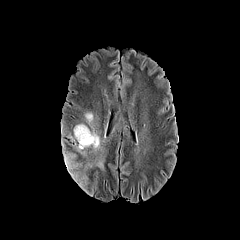
FLAIR magnetic resonance.
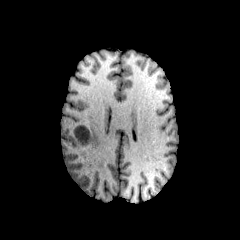
T1-weighted MR image.
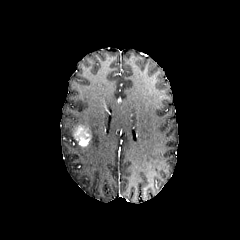
Post-contrast T1-weighted MR image of the same slice.
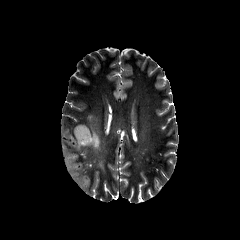
T2-weighted MRI.
edema:
  - 63 152 84 189
  - 67 113 106 156
enhancing_tumor:
  - 74 126 91 149